MR, Slice 31/40 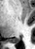
The posterior hippocampus is bounded by (12, 39, 19, 43).